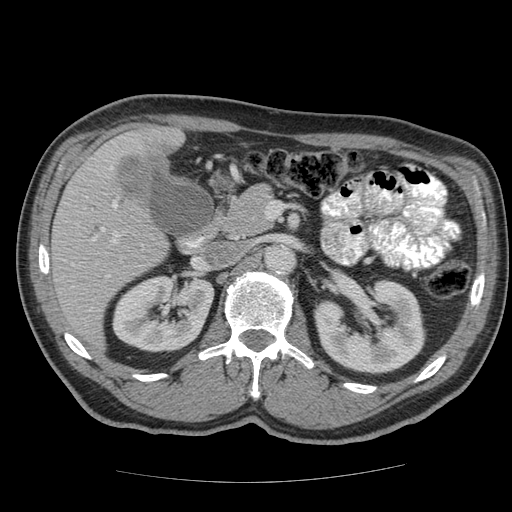 CT image.

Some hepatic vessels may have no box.
The liver tumor lies within <bbox>118, 145, 172, 204</bbox>. 4 hepatic vessel regions appear at <bbox>106, 276, 108, 277</bbox>, <bbox>112, 201, 116, 207</bbox>, <bbox>92, 238, 94, 240</bbox>, <bbox>101, 228, 104, 231</bbox>.